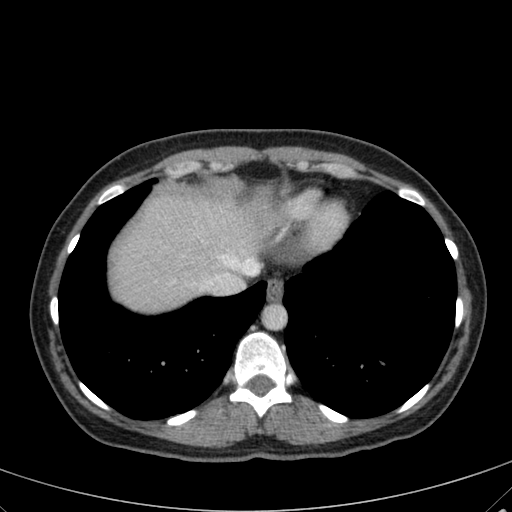 Abdomen, Computed tomography
Findings:
• liver: 109 185 289 312
• hepatic lesion: 116 253 123 261